Image width 373 mm | 512x512 | CT image | Pelvis 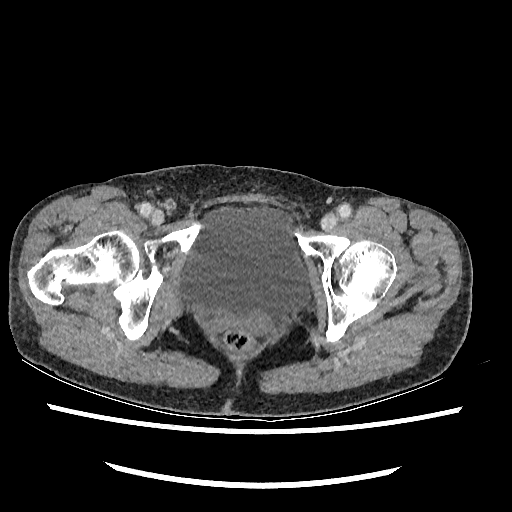

Urinary bladder: left=177, top=205, right=312, bottom=329.